Computed tomography 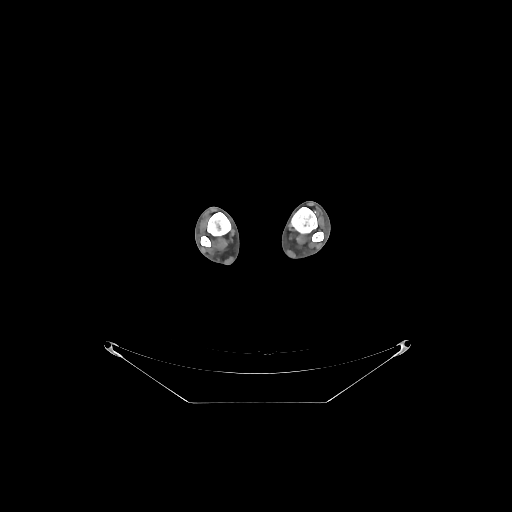
{
  "bone": [
    "bbox=[291, 207, 317, 233]",
    "bbox=[200, 236, 210, 246]",
    "bbox=[207, 212, 230, 235]",
    "bbox=[312, 232, 323, 241]"
  ]
}